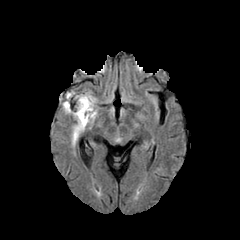
FLAIR MR image.
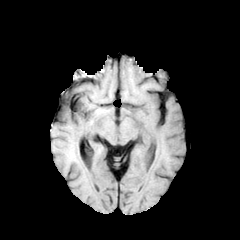
T1-weighted MRI.
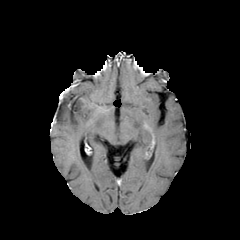
Post-contrast T1-weighted MR of the same slice.
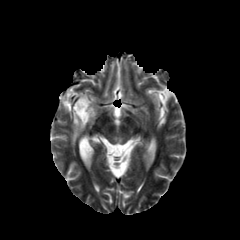
T2-weighted MR.
Head
Edema: bounding box 62 91 97 146.